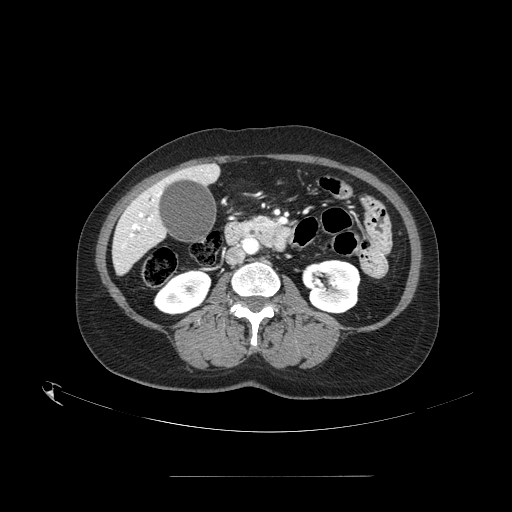
512x512 px; CT image

Annotated regions:
* pancreas: (248,216,280,245)